FLAIR MR.
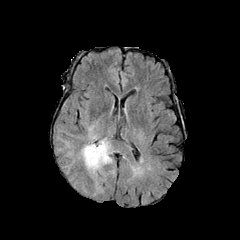
T1-weighted MR image.
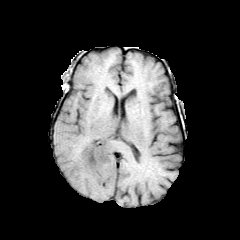
Post-contrast T1-weighted MRI.
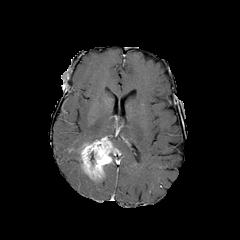
T2-weighted MRI.
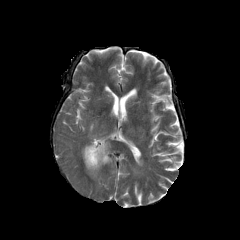
Head.
{
  "enhancing_tumor": [
    "rect(80, 137, 112, 181)"
  ],
  "edema": [
    "rect(82, 120, 102, 142)",
    "rect(105, 169, 115, 176)",
    "rect(103, 157, 115, 170)",
    "rect(70, 150, 81, 163)",
    "rect(107, 138, 115, 156)",
    "rect(93, 182, 104, 195)"
  ]
}